Abdomen, CT scan slice
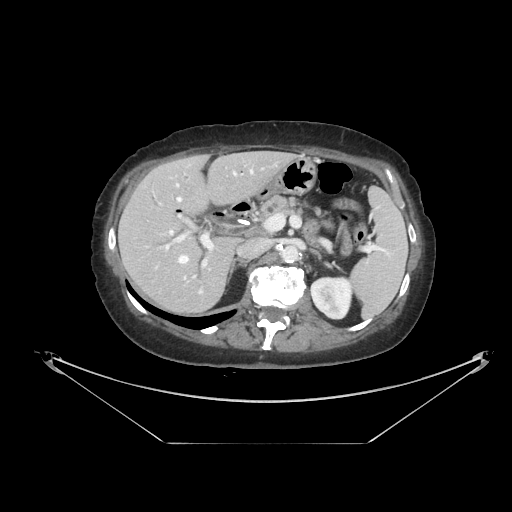 2 pancreas regions are located at (261, 196, 298, 218), (320, 218, 334, 230).